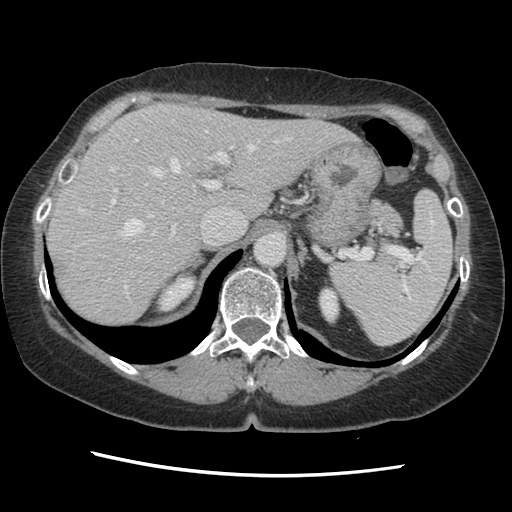
CT scan slice. Abdomen.
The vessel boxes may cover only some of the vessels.
<segmentation partial="true">
  <hepatic_vessel shown="15" total="20">{"x1": 170, "y1": 158, "x2": 179, "y2": 172}, {"x1": 208, "y1": 151, "x2": 227, "y2": 163}, {"x1": 284, "y1": 138, "x2": 290, "y2": 139}, {"x1": 153, "y1": 230, "x2": 155, "y2": 234}, {"x1": 118, "y1": 219, "x2": 143, "y2": 236}, {"x1": 111, "y1": 198, "x2": 115, "y2": 203}, {"x1": 78, "y1": 208, "x2": 85, "y2": 212}, {"x1": 114, "y1": 188, "x2": 117, "y2": 191}, {"x1": 247, "y1": 144, "x2": 254, "y2": 150}, {"x1": 124, "y1": 282, "x2": 127, "y2": 295}, {"x1": 110, "y1": 167, "x2": 116, "y2": 170}, {"x1": 169, "y1": 224, "x2": 175, "y2": 240}, {"x1": 150, "y1": 168, "x2": 162, "y2": 175}, {"x1": 275, "y1": 139, "x2": 279, "y2": 142}, {"x1": 204, "y1": 180, "x2": 219, "y2": 188}</hepatic_vessel>
</segmentation>